CT scan slice. Slice 106 of 836. Image size 512x512.

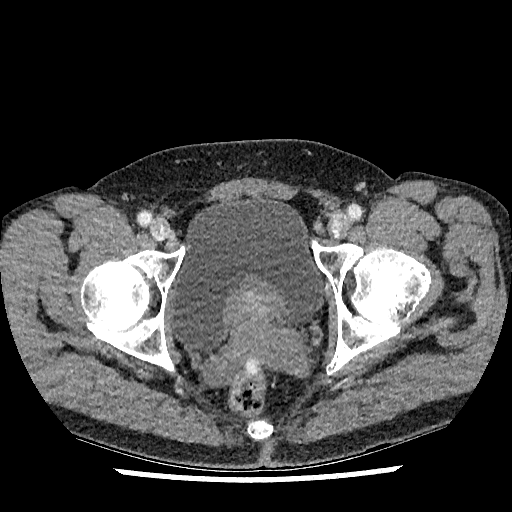 Urinary bladder — (170, 198, 324, 351).